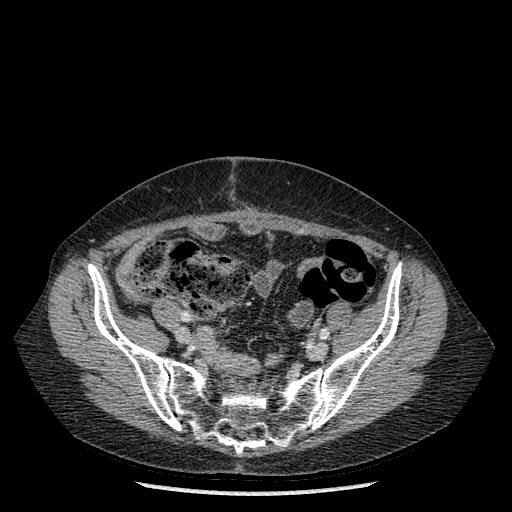
512x512 px. Computed tomography.
bone:
  - rect(87, 262, 402, 455)